CT image; 512x512 px; Slice index 42; Field of view 380 mm wide, 2.50 mm slice spacing

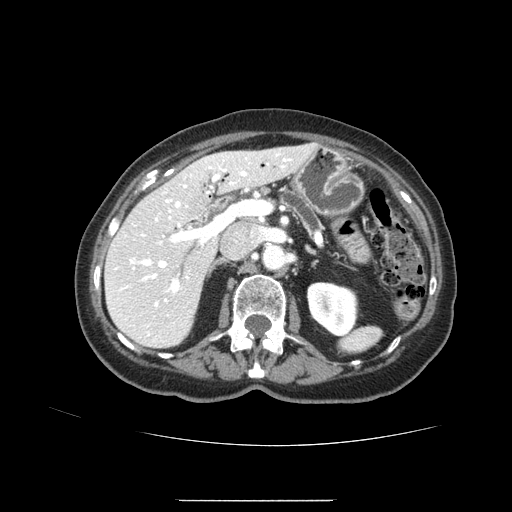
pancreas: <bbox>281, 191, 320, 230</bbox>